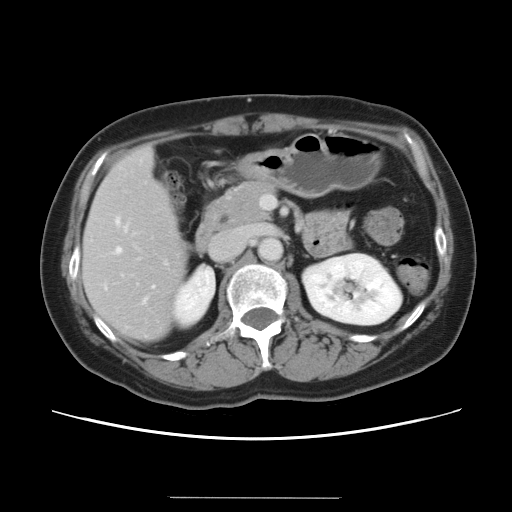
Abdomen, CT
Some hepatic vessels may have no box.
hepatic vessel: <box>138,258,139,259</box>, <box>124,226,127,231</box>, <box>136,248,138,249</box>, <box>142,298,146,303</box>, <box>121,274,122,276</box>, <box>133,233,135,234</box>, <box>164,262,166,264</box>, <box>115,218,119,224</box>, <box>114,248,120,253</box>, <box>104,286,106,288</box>, <box>126,327,127,328</box>, <box>152,286,153,287</box>